FLAIR MRI.
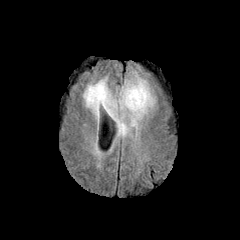
T1-weighted MRI.
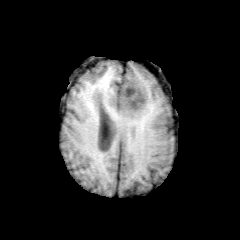
Post-contrast T1-weighted MRI.
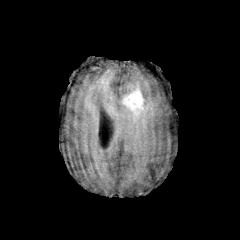
T2-weighted MR image.
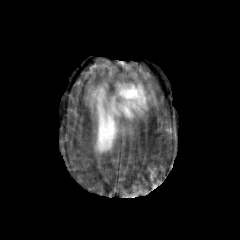
Head. 240x240 px.
<segmentation>
  <enhancing_tumor>rect(121, 83, 144, 116)</enhancing_tumor>
  <edema>rect(83, 72, 155, 136)</edema>
</segmentation>